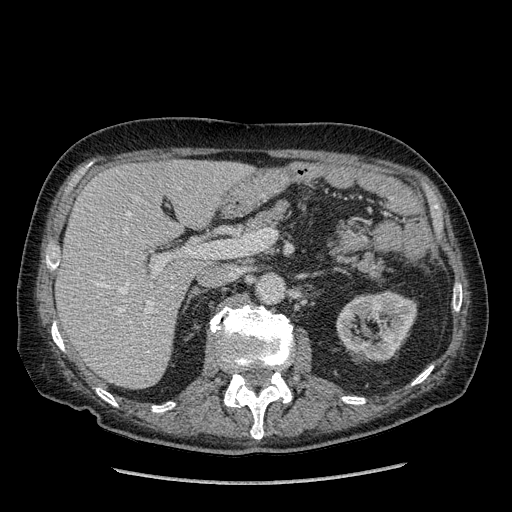

CT image. Liver.

Liver — (55, 159, 254, 388).
Kidney — (336, 291, 416, 360).